Image size 512x512; CT slice
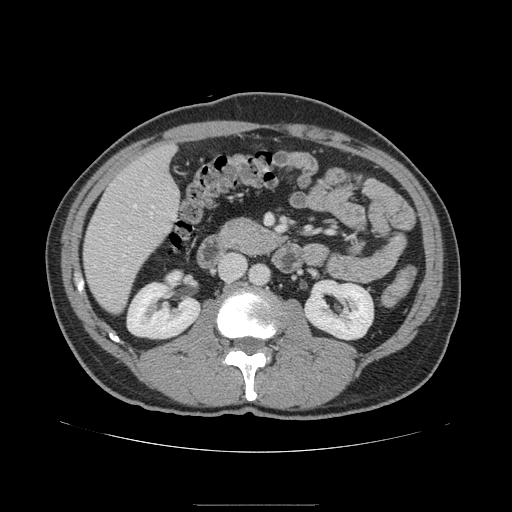 Annotated regions:
• pancreas: rect(218, 218, 285, 256)